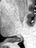

MRI slice. Hippocampus.
The posterior hippocampus lies within {"x1": 7, "y1": 37, "x2": 22, "y2": 41}.